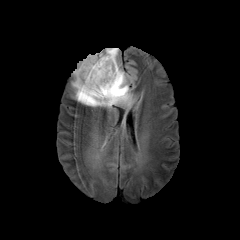
FLAIR MR image.
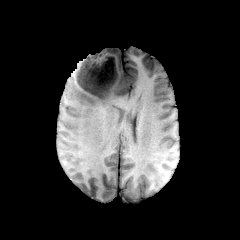
Same slice, T1-weighted MR image.
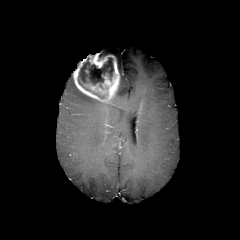
Post-contrast T1-weighted MRI.
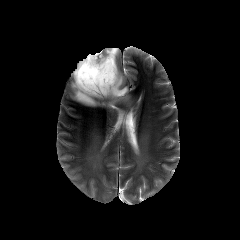
Same slice, T2-weighted magnetic resonance.
Brain
Non-enhancing tumor core — [x1=78, y1=52, x2=115, y2=98].
Enhancing tumor — [x1=73, y1=58, x2=119, y2=101], [x1=88, y1=53, x2=114, y2=67].
Edema — [x1=71, y1=48, x2=134, y2=110].